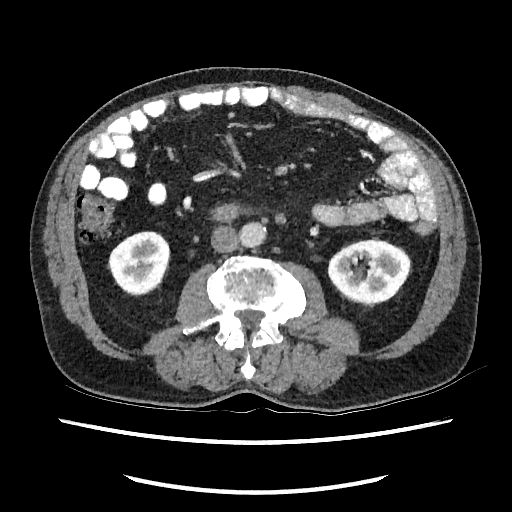

Abdomen | CT scan slice
kidney: 108, 232, 169, 295; 328, 239, 410, 306